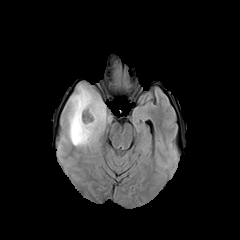
FLAIR MR image.
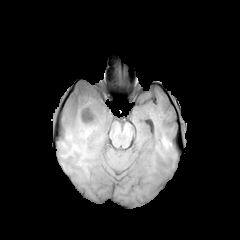
Same slice, T1-weighted MRI.
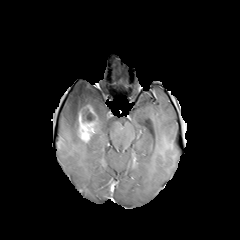
Post-contrast T1-weighted MR of the same slice.
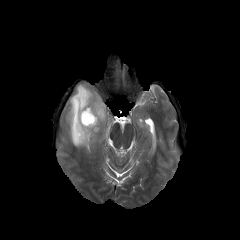
T2-weighted MR image.
The non-enhancing tumor core is at box(79, 104, 99, 123). The enhancing tumor is located at box(78, 113, 98, 143). The edema is at box(63, 84, 111, 148).